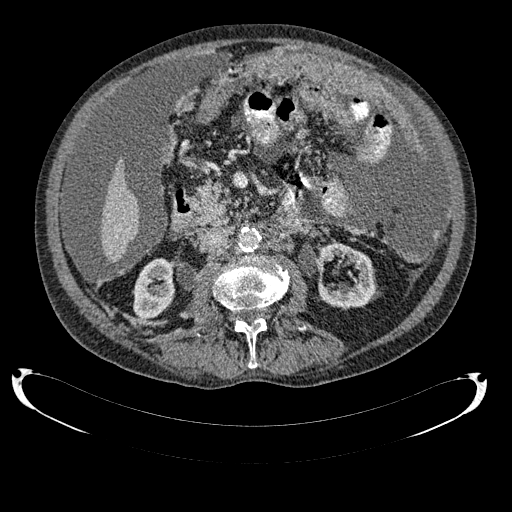
CT
Kidney at x1=133, y1=258, x2=174, y2=319; x1=315, y1=243, x2=375, y2=307.
Liver at x1=101, y1=159, x2=139, y2=262.